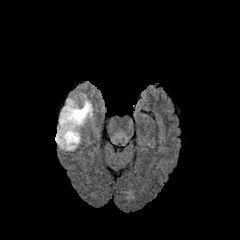
FLAIR MR image.
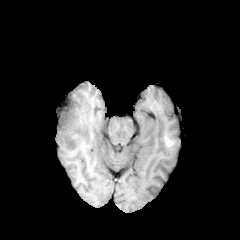
T1-weighted MRI.
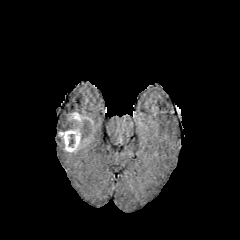
Post-contrast T1-weighted MRI of the same slice.
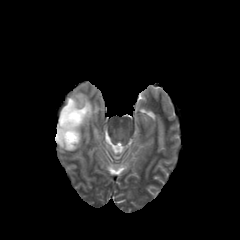
T2-weighted MRI of the same slice.
Brain.
Edema — {"x1": 55, "y1": 124, "x2": 66, "y2": 150}, {"x1": 66, "y1": 92, "x2": 94, "y2": 131}.
Enhancing tumor — {"x1": 58, "y1": 112, "x2": 82, "y2": 151}.
Non-enhancing tumor core — {"x1": 59, "y1": 99, "x2": 83, "y2": 131}, {"x1": 69, "y1": 134, "x2": 74, "y2": 146}.